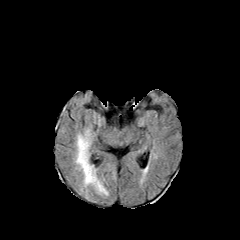
FLAIR MR image.
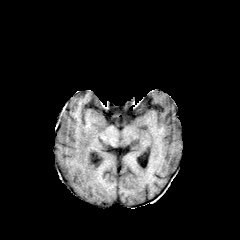
T1-weighted MR image.
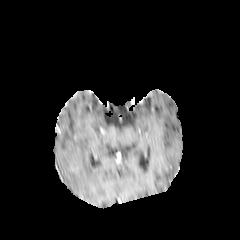
Same slice, post-contrast T1-weighted MR.
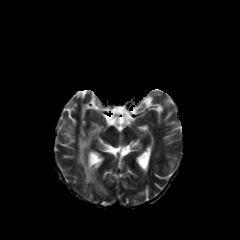
T2-weighted MR image.
Head; 240x240
Edema: bounding box [74, 130, 108, 195].